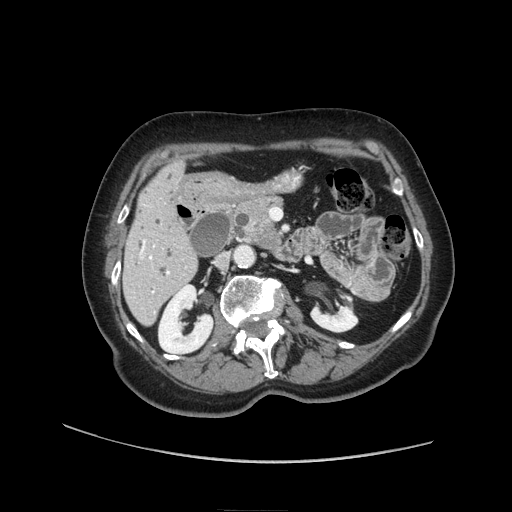
CT slice | 512x512

pancreatic_tumor:
  - (253, 223, 279, 247)
pancreas:
  - (231, 197, 281, 248)